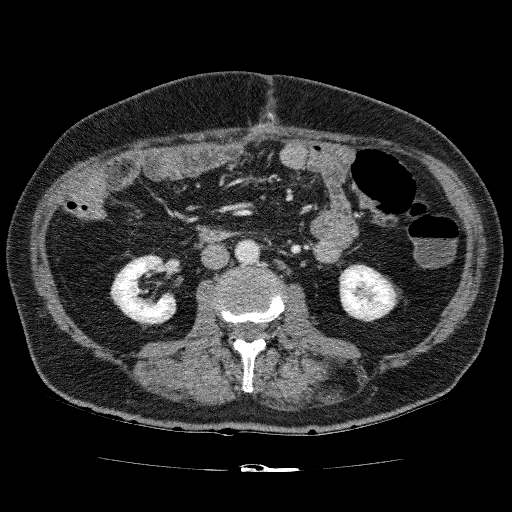

512x512; CT image

Kidney: <bbox>340, 265, 395, 320</bbox>, <bbox>111, 255, 176, 323</bbox>.